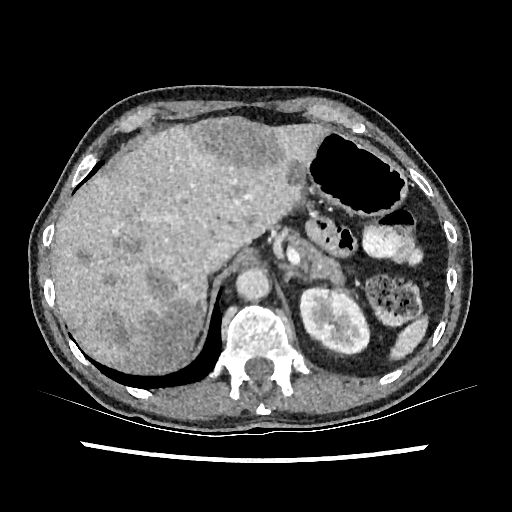 Computed tomography
The kidney is at <bbox>300, 289, 368, 353</bbox>. 10 hepatic lesion regions appear at <bbox>74, 321, 84, 332</bbox>, <bbox>194, 119, 282, 171</bbox>, <bbox>95, 268, 201, 371</bbox>, <bbox>127, 212, 141, 225</bbox>, <bbox>76, 249, 92, 264</bbox>, <bbox>114, 235, 143, 253</bbox>, <bbox>242, 215, 253, 225</bbox>, <bbox>286, 160, 307, 185</bbox>, <bbox>234, 188, 245, 197</bbox>, <bbox>102, 273, 116, 286</bbox>. 2 liver regions appear at <bbox>55, 121, 328, 371</bbox>, <bbox>184, 330, 198, 357</bbox>.